240x240 px; Brain
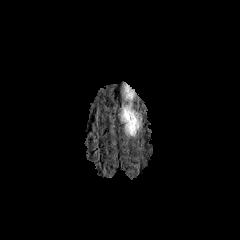
FLAIR MR image.
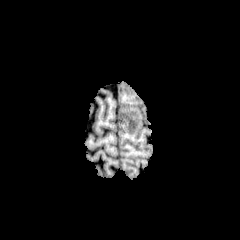
T1-weighted MR.
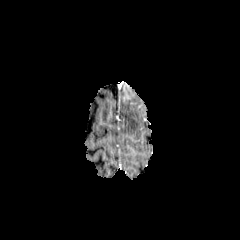
Same slice, post-contrast T1-weighted MRI.
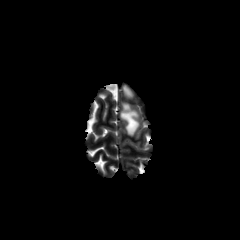
T2-weighted MR.
Enhancing tumor: bounding box region(123, 83, 136, 99).
Edema: bounding box region(119, 98, 141, 137).